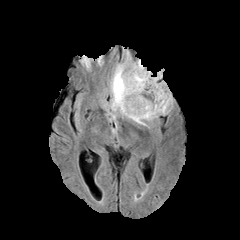
FLAIR MR image.
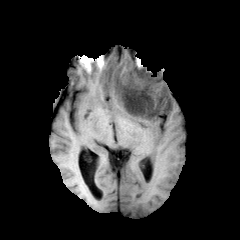
T1-weighted magnetic resonance.
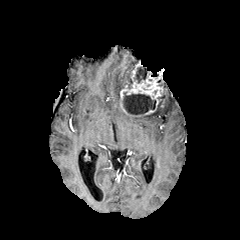
Same slice, post-contrast T1-weighted MR image.
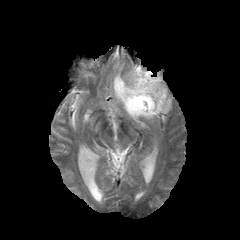
Same slice, T2-weighted magnetic resonance.
240x240.
2 non-enhancing tumor core regions appear at 135,66,147,82; 124,93,155,114. The enhancing tumor appears at 120,63,167,115. 2 edema regions appear at 126,92,172,126; 108,52,135,114.